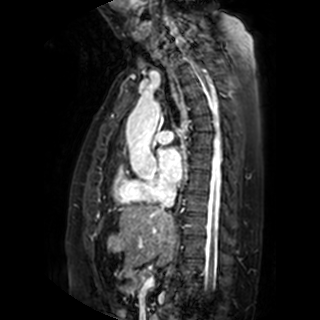
MR.

Segmented structures:
* left atrium: rect(159, 149, 182, 183)